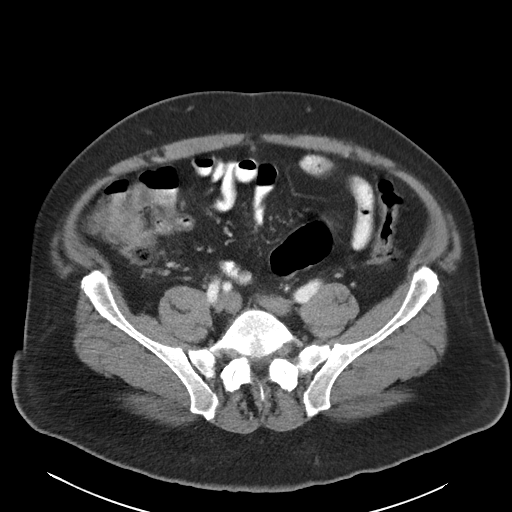
512x512 px; CT scan slice
Annotated regions:
* colon tumor: <bbox>104, 185, 149, 254</bbox>